CT 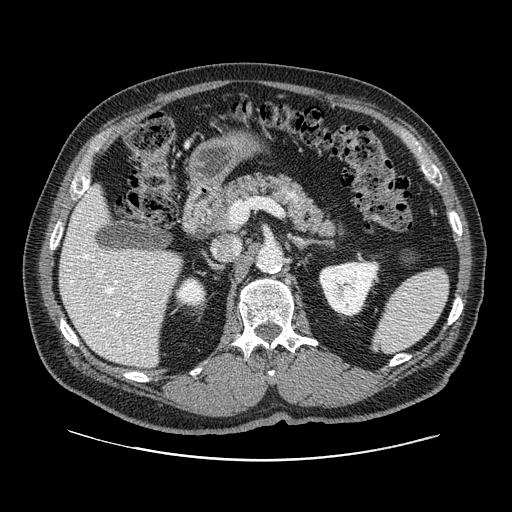

<segmentation>
  <pancreas>bbox(192, 172, 347, 240)</pancreas>
</segmentation>